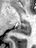 MRI slice
The posterior hippocampus is bounded by bbox=[14, 22, 30, 35].